FLAIR MR image.
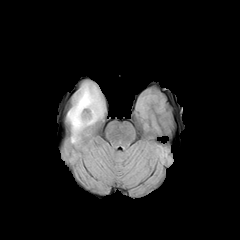
T1-weighted MR image.
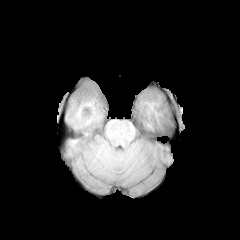
Post-contrast T1-weighted magnetic resonance.
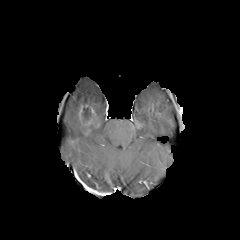
T2-weighted MRI.
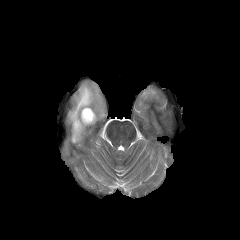
240x240.
edema: 67, 82, 105, 144 | non-enhancing tumor core: 80, 105, 96, 125